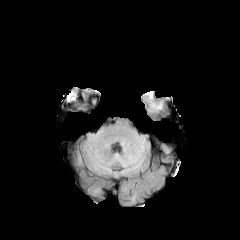
FLAIR MRI.
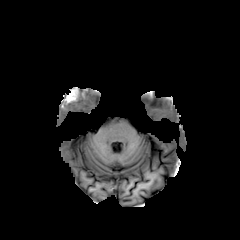
Same slice, T1-weighted MR image.
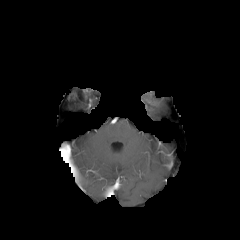
Same slice, post-contrast T1-weighted MR image.
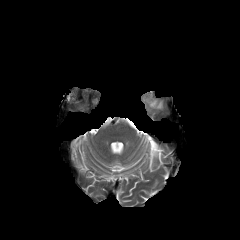
Same slice, T2-weighted MR.
Brain
enhancing tumor: <box>146,99,159,106</box>